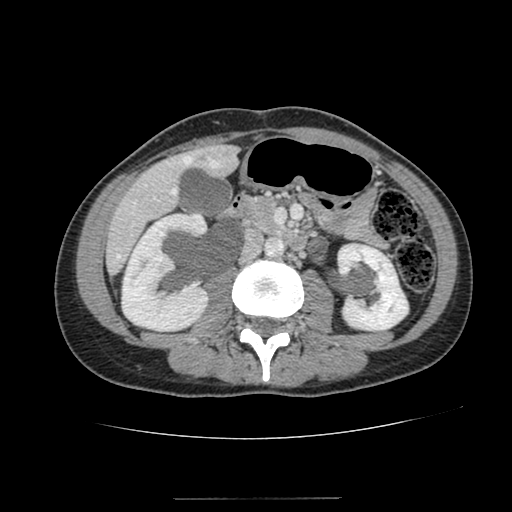
512x512, Liver, CT image
Liver: (107,144,239,276).
Kidney: (122,214,207,330), (338,244,407,330).